Slice 109 of 155. Brain.
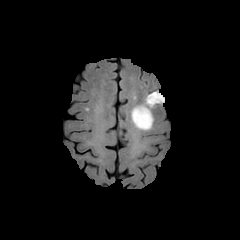
FLAIR MR.
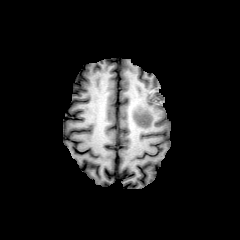
T1-weighted MRI of the same slice.
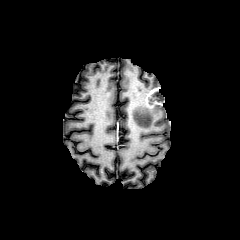
Post-contrast T1-weighted MR image.
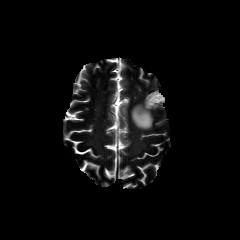
T2-weighted magnetic resonance.
Annotated regions:
* non-enhancing tumor core: [x1=151, y1=90, x2=164, y2=101]
* edema: [x1=131, y1=99, x2=158, y2=130]
* enhancing tumor: [x1=145, y1=88, x2=164, y2=107]